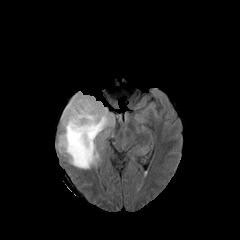
FLAIR magnetic resonance.
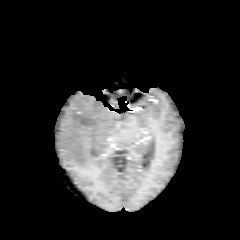
T1-weighted MR.
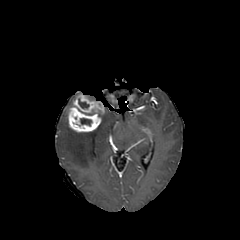
Post-contrast T1-weighted MR of the same slice.
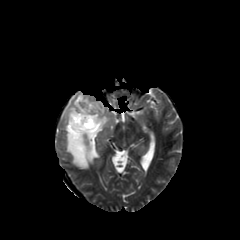
T2-weighted MRI.
Head
<segmentation>
  <edema>(x1=58, y1=107, x2=114, y2=168)</edema>
  <non-enhancing_tumor_core>(x1=80, y1=118, x2=92, y2=126), (x1=78, y1=100, x2=88, y2=107)</non-enhancing_tumor_core>
  <enhancing_tumor>(x1=64, y1=91, x2=105, y2=132)</enhancing_tumor>
</segmentation>